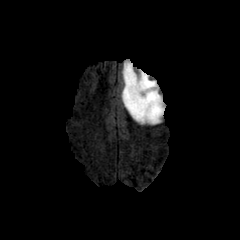
FLAIR MR image.
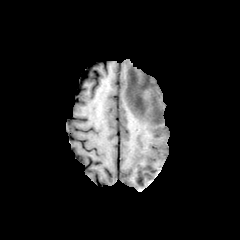
T1-weighted MR image.
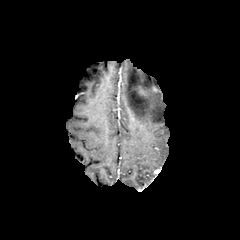
Post-contrast T1-weighted MR image.
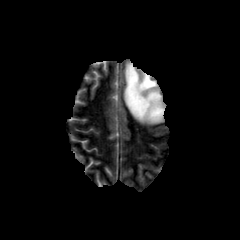
T2-weighted MR image.
240x240 px; Brain
The non-enhancing tumor core is at box=[132, 86, 143, 98]. The edema appears at box=[121, 62, 164, 125].